Head. Slice 93/155.
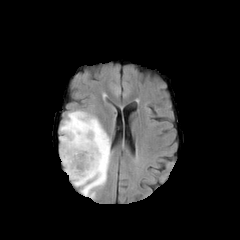
FLAIR magnetic resonance.
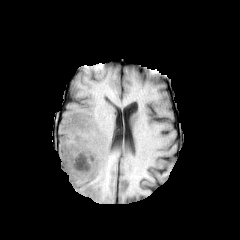
T1-weighted magnetic resonance of the same slice.
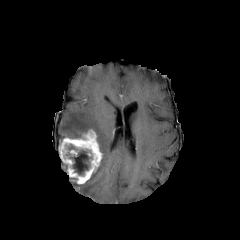
Post-contrast T1-weighted MRI of the same slice.
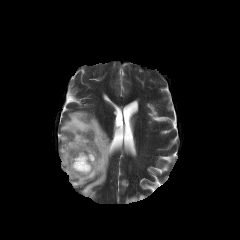
T2-weighted MRI.
non-enhancing tumor core: region(73, 151, 88, 173) | enhancing tumor: region(59, 130, 103, 184) | edema: region(60, 111, 110, 198)